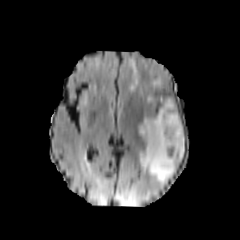
FLAIR magnetic resonance.
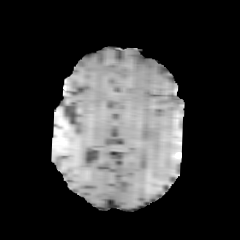
T1-weighted MRI.
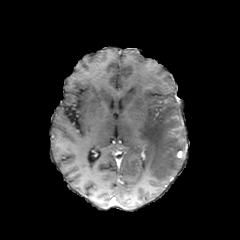
Post-contrast T1-weighted MR image.
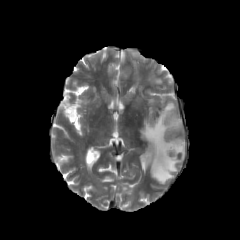
Same slice, T2-weighted MR.
Head.
3 edema regions are located at <box>129,59,141,92</box>, <box>150,78,161,87</box>, <box>138,99,185,183</box>.